FLAIR MR.
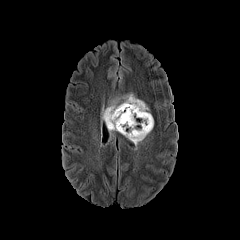
T1-weighted MR image.
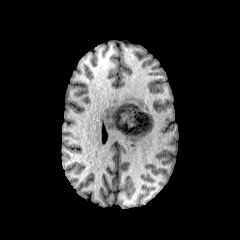
Post-contrast T1-weighted MR image.
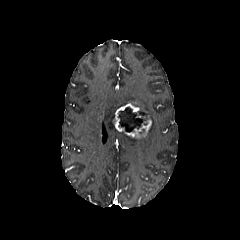
T2-weighted magnetic resonance.
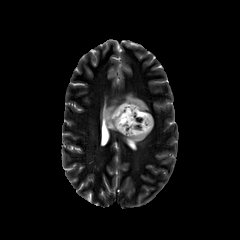
Brain, 240x240 px
Edema: bounding box [117, 94, 150, 114], [102, 99, 116, 131], [126, 115, 153, 144].
Enhancing tumor: bounding box [113, 102, 152, 138].
Non-enhancing tumor core: bounding box [118, 102, 149, 132].